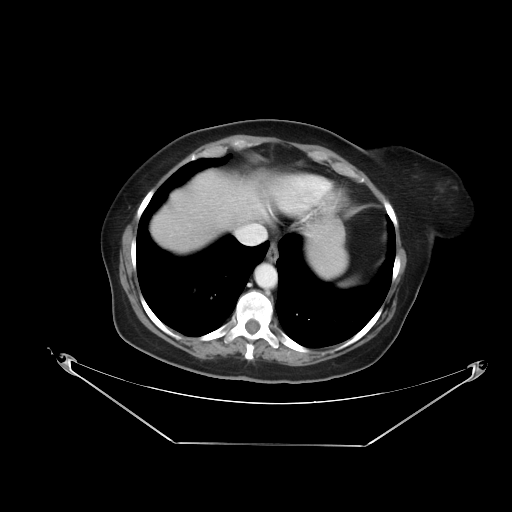
Liver; Computed tomography
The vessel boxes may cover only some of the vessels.
Segmented structures:
* hepatic vessel: 261 209 265 214, 289 177 329 189, 304 199 308 201, 311 196 319 202, 281 202 292 210, 240 228 259 244, 256 204 260 207